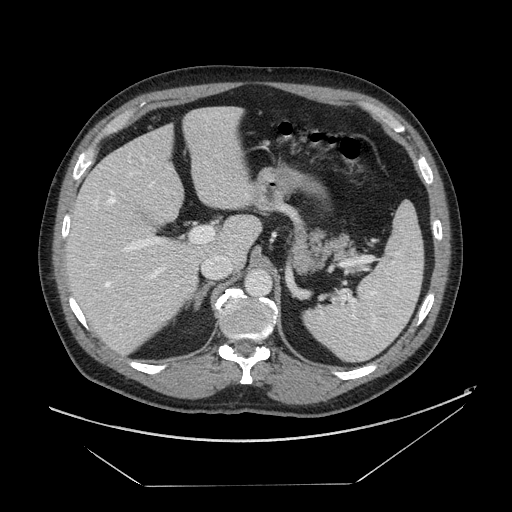 CT scan slice. The pancreas is bounded by 293,229,365,274.